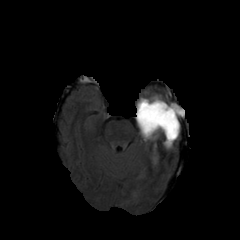
FLAIR MRI.
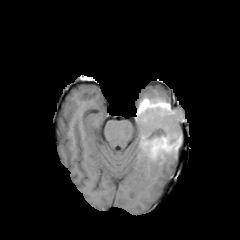
T1-weighted MR image.
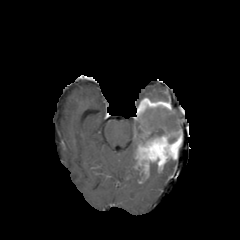
Same slice, post-contrast T1-weighted MR.
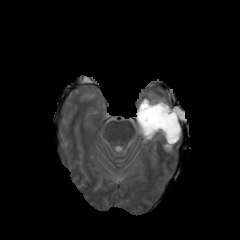
T2-weighted MRI.
Head
3 edema regions are bounded by [x1=136, y1=121, x2=143, y2=141], [x1=174, y1=111, x2=183, y2=129], [x1=148, y1=96, x2=166, y2=101]. 3 non-enhancing tumor core regions are located at [x1=138, y1=106, x2=181, y2=142], [x1=137, y1=150, x2=148, y2=163], [x1=152, y1=158, x2=165, y2=165]. 2 enhancing tumor regions appear at [x1=136, y1=98, x2=171, y2=120], [x1=138, y1=131, x2=180, y2=159].